Computed tomography, Field of view 381 mm wide, 0.80 mm slice spacing, 512x512 px
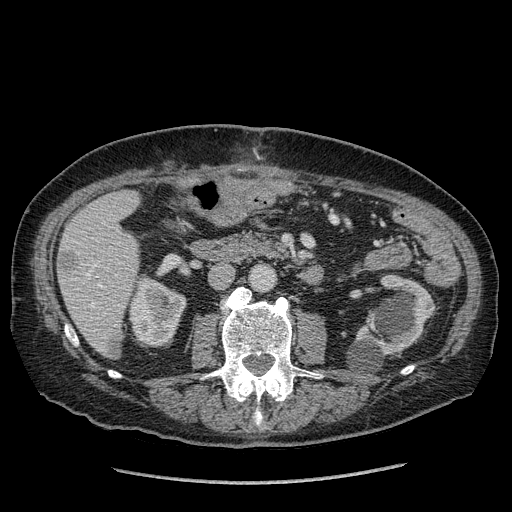 liver lesion: {"x1": 108, "y1": 334, "x2": 121, "y2": 357}, {"x1": 57, "y1": 251, "x2": 79, "y2": 269} | liver: {"x1": 180, "y1": 180, "x2": 200, "y2": 187}, {"x1": 58, "y1": 190, "x2": 138, "y2": 359} | kidney: {"x1": 356, "y1": 275, "x2": 434, "y2": 354}, {"x1": 130, "y1": 278, "x2": 185, "y2": 345}